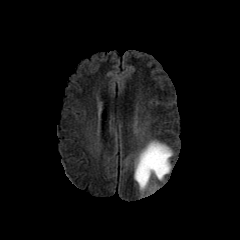
FLAIR MR.
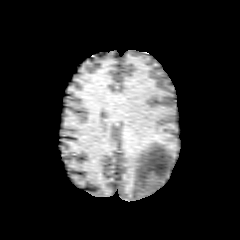
T1-weighted magnetic resonance of the same slice.
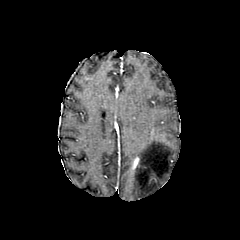
Post-contrast T1-weighted MRI.
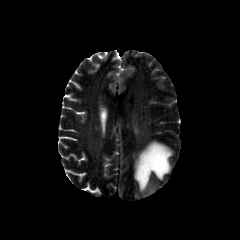
T2-weighted MRI of the same slice.
Brain, 240x240
<segmentation>
  <enhancing_tumor>bbox=[132, 157, 140, 168]</enhancing_tumor>
  <edema>bbox=[134, 140, 173, 194]</edema>
</segmentation>